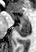

Medial temporal lobe. MR. Anterior hippocampus at box(12, 15, 14, 18); box(21, 18, 27, 21).
Posterior hippocampus at box(15, 22, 29, 37).